Slice index 30; CT slice; 512x512 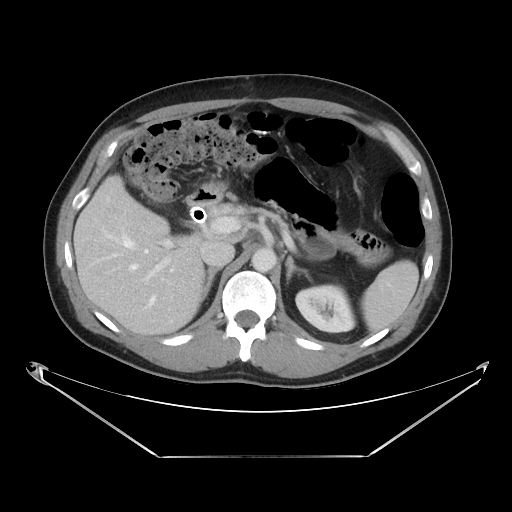
2 pancreas regions are bounded by (209,204,246,218), (257,211,275,220).